CT scan slice. 512x512 px. Liver.

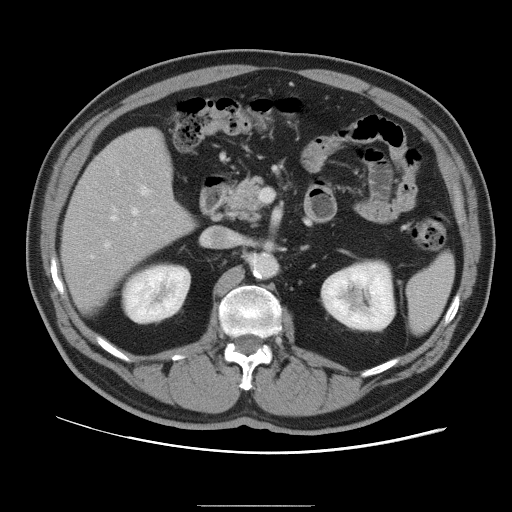
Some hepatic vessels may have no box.
9 hepatic vessel regions are located at {"x1": 140, "y1": 186, "x2": 149, "y2": 195}, {"x1": 104, "y1": 241, "x2": 109, "y2": 248}, {"x1": 152, "y1": 209, "x2": 156, "y2": 212}, {"x1": 131, "y1": 206, "x2": 138, "y2": 214}, {"x1": 132, "y1": 222, "x2": 136, "y2": 228}, {"x1": 116, "y1": 168, "x2": 118, "y2": 173}, {"x1": 145, "y1": 221, "x2": 147, "y2": 223}, {"x1": 91, "y1": 255, "x2": 93, "y2": 257}, {"x1": 111, "y1": 206, "x2": 117, "y2": 219}.